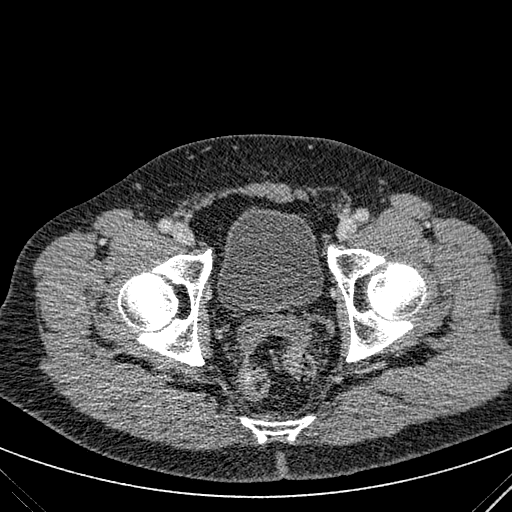
CT slice | Lower abdomen
{"urinary_bladder": ["(217, 205, 324, 316)"]}